Slice index 107, 240x240 px
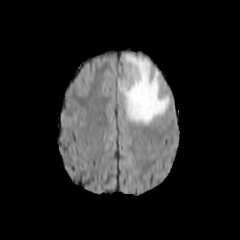
FLAIR MR.
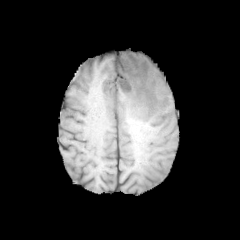
T1-weighted magnetic resonance of the same slice.
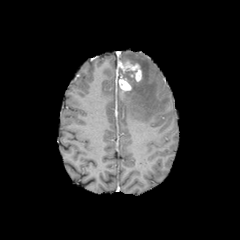
Same slice, post-contrast T1-weighted MR image.
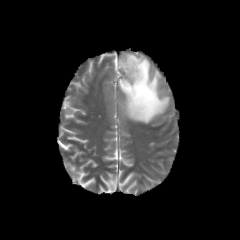
T2-weighted MR.
2 enhancing tumor regions appear at [x1=118, y1=61, x2=141, y2=80], [x1=118, y1=73, x2=131, y2=91]. The edema lies within [x1=122, y1=53, x2=170, y2=123].